512x512 | Abdomen | Slice 147/410 | CT slice 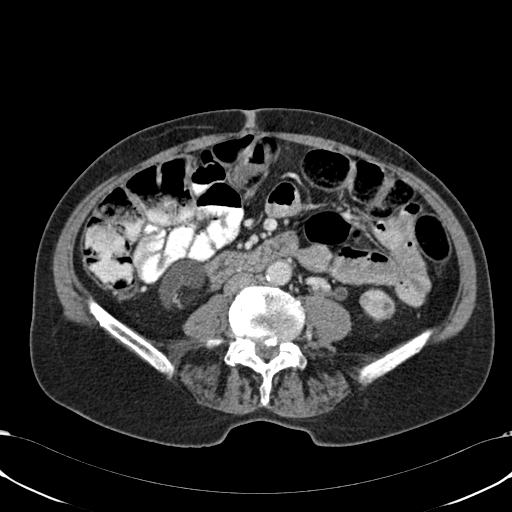
Kidney: box=[360, 290, 393, 319].